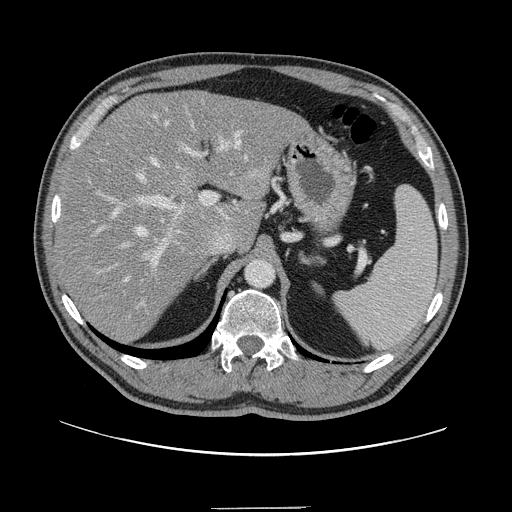
CT scan slice
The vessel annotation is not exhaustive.
<segmentation partial="true">
  <liver_tumor>[235,176,266,198]</liver_tumor>
  <hepatic_vessel shown="15" total="24">[154,115,157,118], [231,132,240,148], [138,173,144,181], [139,196,174,208], [125,278,128,281], [145,238,168,266], [177,207,184,211], [136,228,147,236], [152,159,158,165], [200,192,217,205], [109,198,122,215], [95,228,103,233], [122,244,128,246], [219,138,227,150], [180,147,204,156]</hepatic_vessel>
</segmentation>